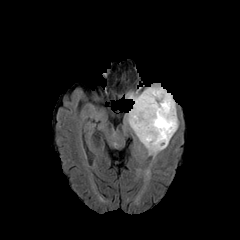
FLAIR MR.
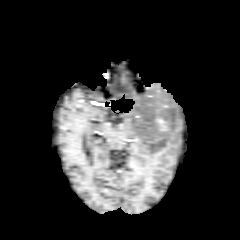
Same slice, T1-weighted MR image.
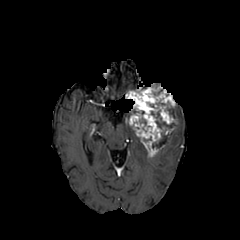
Same slice, post-contrast T1-weighted MRI.
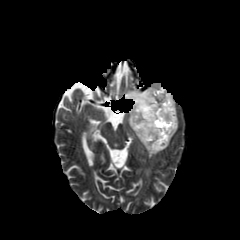
T2-weighted MR image.
Brain
Findings:
* non-enhancing tumor core: (x1=164, y1=106, x2=175, y2=117), (x1=151, y1=110, x2=175, y2=147)
* enhancing tumor: (x1=126, y1=86, x2=177, y2=154)
* edema: (x1=124, y1=111, x2=145, y2=148), (x1=152, y1=120, x2=179, y2=159)